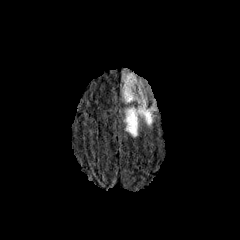
FLAIR MR image.
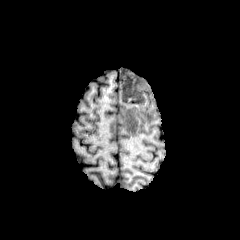
T1-weighted MRI of the same slice.
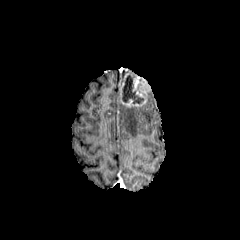
Same slice, post-contrast T1-weighted magnetic resonance.
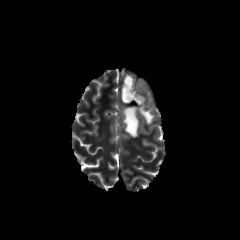
T2-weighted MRI of the same slice.
240x240. Head.
The non-enhancing tumor core is at 122:75:143:104. The edema is located at 124:99:156:138. The enhancing tumor is bounded by 120:70:150:109.